FLAIR MRI.
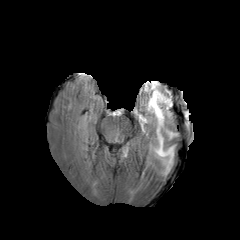
T1-weighted magnetic resonance.
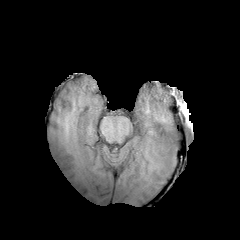
Post-contrast T1-weighted MR.
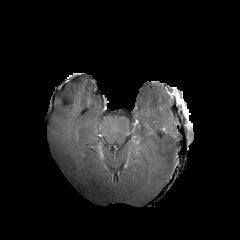
T2-weighted MRI.
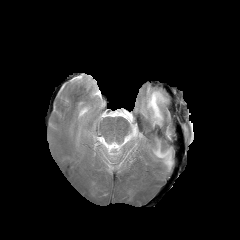
The edema is located at (136,83,174,175).